CT slice. Chest.
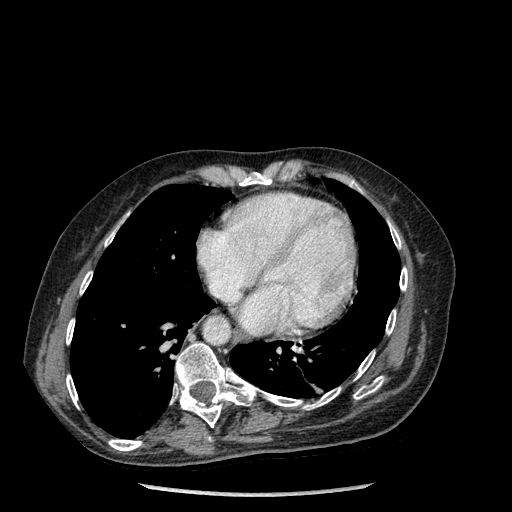
Bone — region(66, 319, 74, 344); region(104, 213, 128, 246); region(386, 309, 396, 334); region(66, 374, 78, 408); region(108, 439, 141, 450); region(170, 342, 340, 427); region(79, 271, 92, 294); region(354, 351, 375, 380); region(237, 170, 272, 186); region(388, 221, 401, 248); region(348, 180, 361, 192); region(353, 376, 383, 399); region(399, 267, 407, 291).
Lung — region(70, 184, 232, 438); region(230, 179, 400, 397).